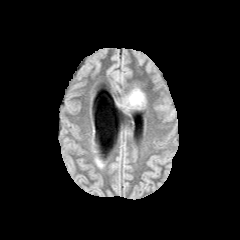
FLAIR MRI.
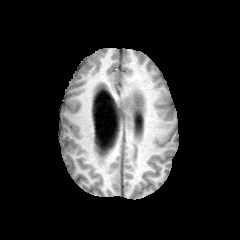
T1-weighted MR image of the same slice.
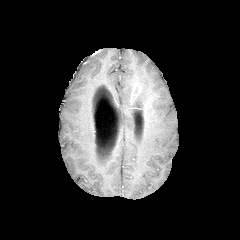
Post-contrast T1-weighted MRI.
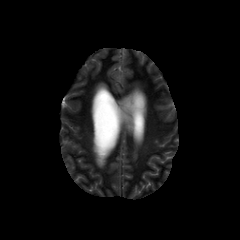
T2-weighted magnetic resonance of the same slice.
Image size 240x240
The edema lies within x1=116 y1=81 x2=147 y2=112. The enhancing tumor is at x1=130 y1=89 x2=140 y2=104.